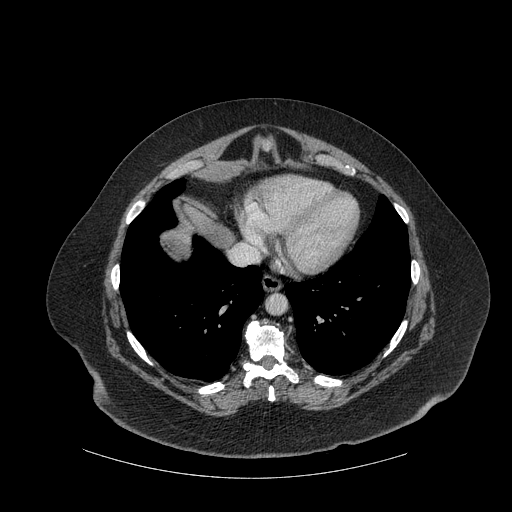
CT slice.

2 lung regions appear at 120:179:263:381, 285:195:410:374. 10 bone regions are bounded by 199:382:224:394, 127:332:151:364, 111:265:119:288, 268:386:274:400, 411:260:419:283, 384:321:406:356, 395:204:408:222, 126:201:144:223, 315:375:341:386, 243:321:298:386. The liver lies within 185:205:233:245.